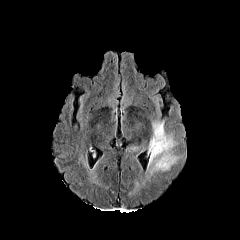
FLAIR MRI.
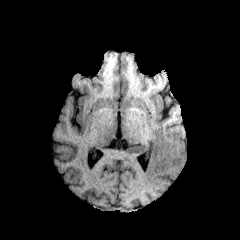
T1-weighted MR of the same slice.
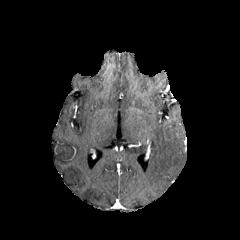
Post-contrast T1-weighted magnetic resonance of the same slice.
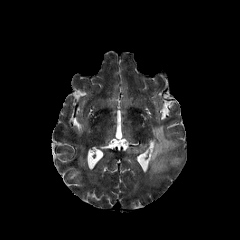
Same slice, T2-weighted magnetic resonance.
Brain
The edema is located at x1=147, y1=120, x2=177, y2=175.